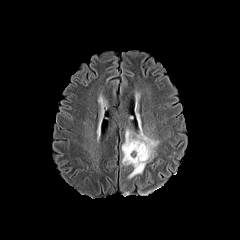
FLAIR MR.
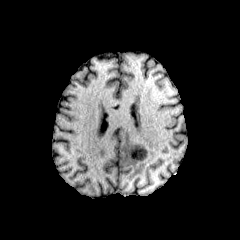
T1-weighted magnetic resonance.
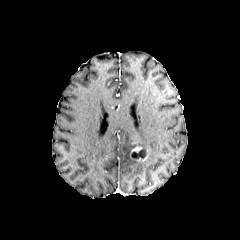
Post-contrast T1-weighted MR image.
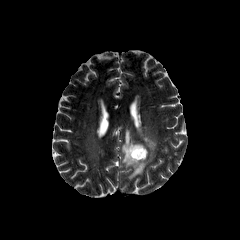
T2-weighted magnetic resonance.
Head | 240x240
Non-enhancing tumor core = (130, 149, 147, 160).
Edema = (122, 114, 159, 178).